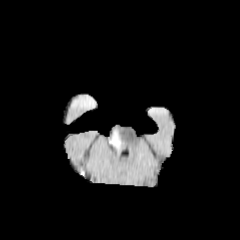
FLAIR MR image.
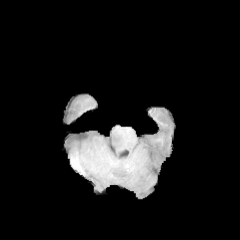
Same slice, T1-weighted MR image.
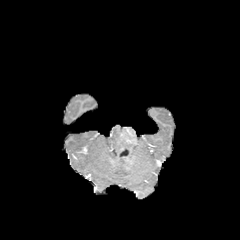
Same slice, post-contrast T1-weighted MR image.
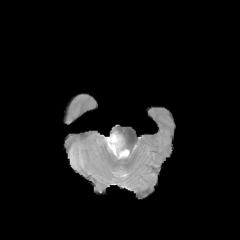
T2-weighted MR.
<segmentation>
  <edema><bbox>108, 133, 124, 139</bbox></edema>
  <non-enhancing_tumor_core><bbox>110, 136, 123, 151</bbox></non-enhancing_tumor_core>
</segmentation>